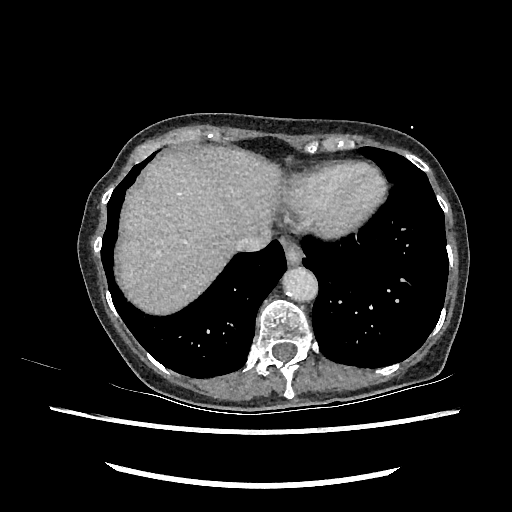
CT scan slice
The liver lies within (left=120, top=147, right=280, bottom=311).